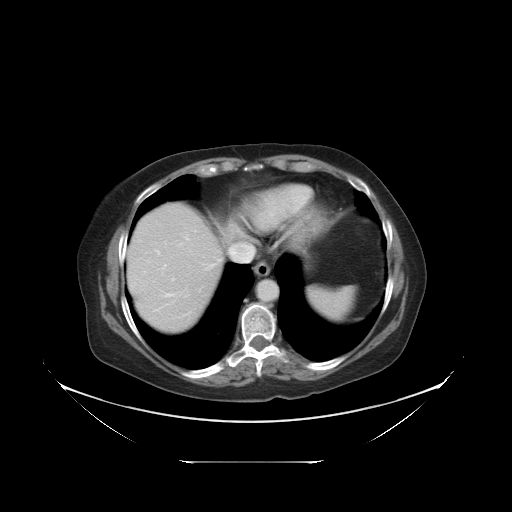
Liver, Computed tomography
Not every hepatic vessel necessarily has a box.
8 hepatic vessel regions appear at (163, 265, 165, 268), (173, 278, 174, 280), (230, 246, 235, 255), (164, 293, 173, 296), (186, 237, 188, 239), (156, 250, 159, 253), (243, 245, 245, 247), (207, 264, 213, 268).